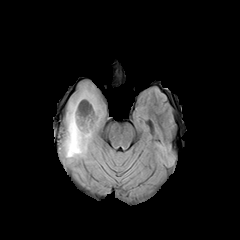
FLAIR MR.
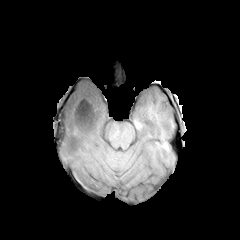
T1-weighted MR image.
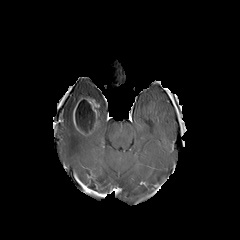
Post-contrast T1-weighted MR of the same slice.
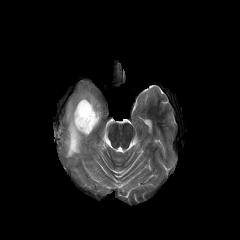
T2-weighted MR image.
240x240. Brain.
Non-enhancing tumor core at box=[74, 96, 97, 133].
Enhancing tumor at box=[84, 97, 99, 115].
Edema at box=[64, 88, 103, 159].